Abdomen, CT slice
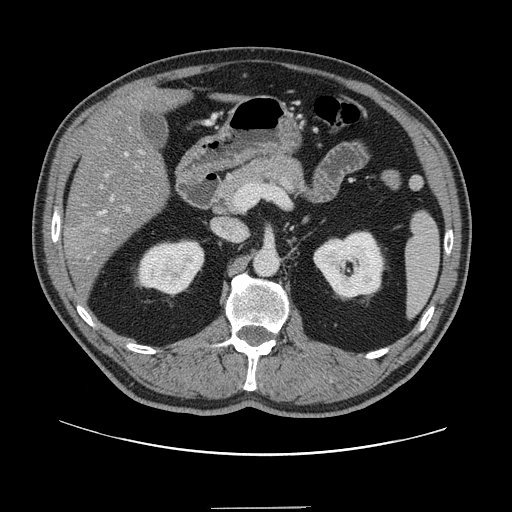 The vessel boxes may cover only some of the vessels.
Liver tumor: bbox=[66, 225, 105, 253].
Hepatic vessel: bbox=[140, 151, 142, 153]; bbox=[111, 196, 113, 199]; bbox=[125, 153, 127, 155]; bbox=[105, 229, 108, 232]; bbox=[100, 186, 102, 187]; bbox=[105, 173, 109, 176]; bbox=[98, 211, 106, 215]; bbox=[126, 207, 129, 210].